CT scan slice | Image size 512x512

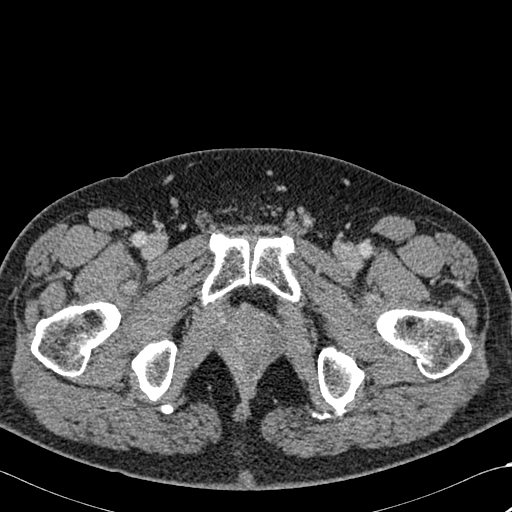

6 bone regions are bounded by (x1=162, y1=405, x2=172, y2=412), (x1=376, y1=309, x2=471, y2=378), (x1=31, y1=301, x2=120, y2=376), (x1=201, y1=234, x2=300, y2=303), (x1=132, y1=340, x2=176, y2=400), (x1=318, y1=347, x2=363, y2=414).